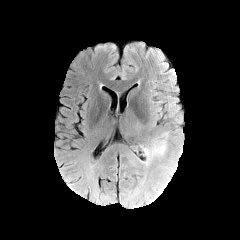
FLAIR magnetic resonance.
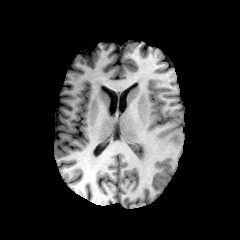
T1-weighted MR image.
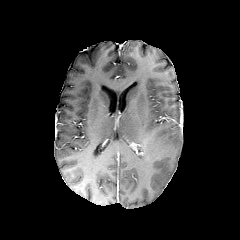
Post-contrast T1-weighted magnetic resonance of the same slice.
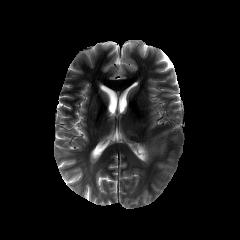
T2-weighted MRI.
Head
Edema: bounding box x1=141, y1=140, x2=166, y2=166.